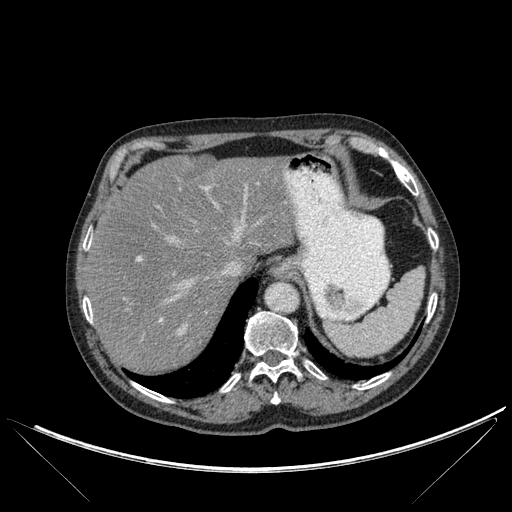
Abdomen; CT slice

2 lung regions appear at (left=126, top=278, right=257, bottom=398), (left=304, top=330, right=414, bottom=379). The liver is bounded by (left=87, top=155, right=294, bottom=375). The hepatic lesion is at (left=185, top=157, right=214, bottom=178). 12 bone regions are bounded by (left=428, top=229, right=438, bottom=248), (left=378, top=149, right=386, bottom=158), (left=391, top=162, right=418, bottom=194), (left=132, top=382, right=170, bottom=402), (left=427, top=293, right=436, bottom=319), (left=221, top=374, right=240, bottom=392), (left=271, top=393, right=279, bottom=403), (left=83, top=297, right=92, bottom=322), (left=244, top=312, right=299, bottom=381), (left=83, top=233, right=91, bottom=249), (left=304, top=360, right=326, bottom=379), (left=355, top=373, right=390, bottom=389).